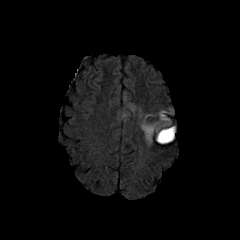
FLAIR magnetic resonance.
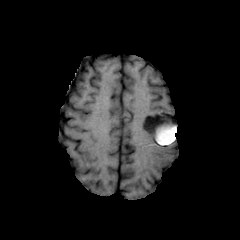
T1-weighted MR of the same slice.
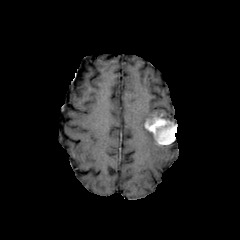
Post-contrast T1-weighted MR image of the same slice.
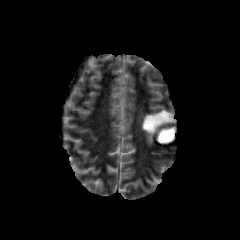
T2-weighted magnetic resonance.
Head | 240x240 px
Non-enhancing tumor core at x1=156 y1=111 x2=171 y2=121.
Edema at x1=119 y1=103 x2=135 y2=117, x1=137 y1=108 x2=173 y2=145.
Enhancing tumor at x1=144 y1=113 x2=175 y2=143.